512x512 px | CT slice

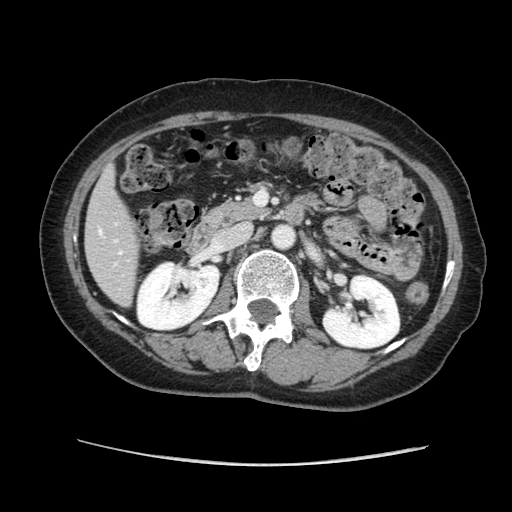

Findings:
- pancreas: left=202, top=198, right=271, bottom=229